Computed tomography. 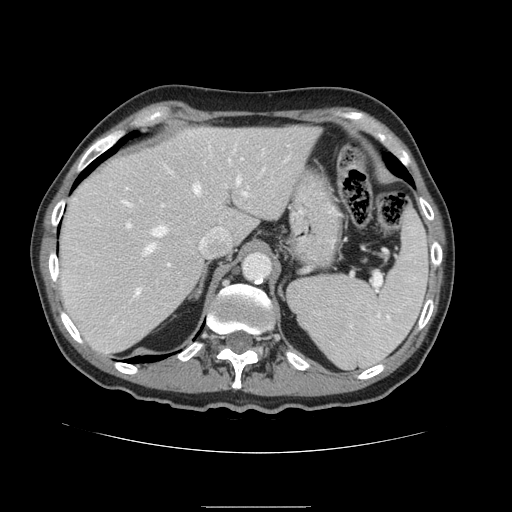
spleen: 287 210 428 369